CT; Image width 313 mm; Slice 17/32 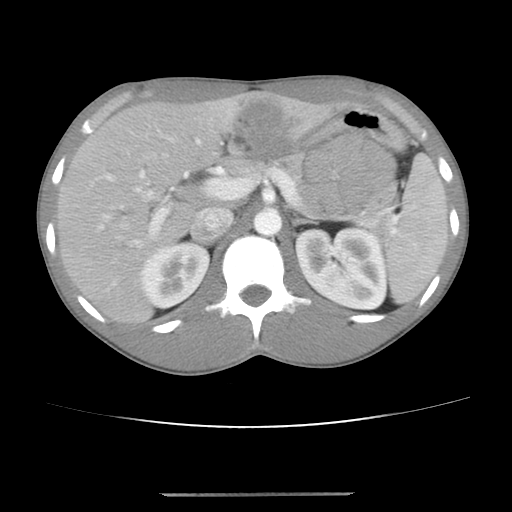 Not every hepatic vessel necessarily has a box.
Liver tumor — box=[217, 99, 292, 159].
Hepatic vessel — box=[134, 187, 140, 192]; box=[140, 172, 144, 178]; box=[207, 168, 228, 199]; box=[197, 140, 199, 143]; box=[185, 172, 188, 176]; box=[121, 205, 122, 207]; box=[147, 190, 153, 197]; box=[151, 206, 168, 238]; box=[106, 216, 108, 217].